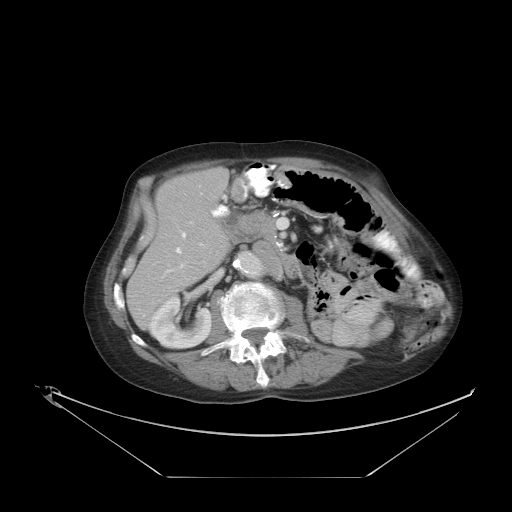
CT image
{"colon_tumor": ["[231,180,244,202]"]}